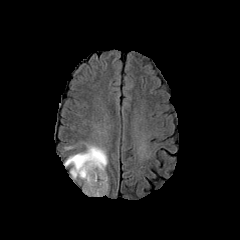
FLAIR MRI.
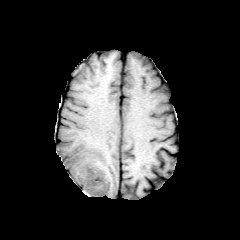
Same slice, T1-weighted magnetic resonance.
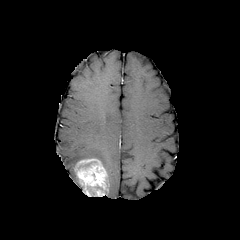
Post-contrast T1-weighted MR.
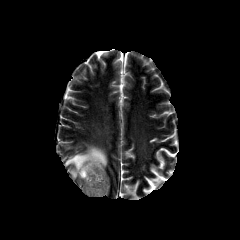
T2-weighted MR image.
Brain
The edema is located at bbox(64, 143, 107, 168). The enhancing tumor is bounded by bbox(73, 158, 108, 196).